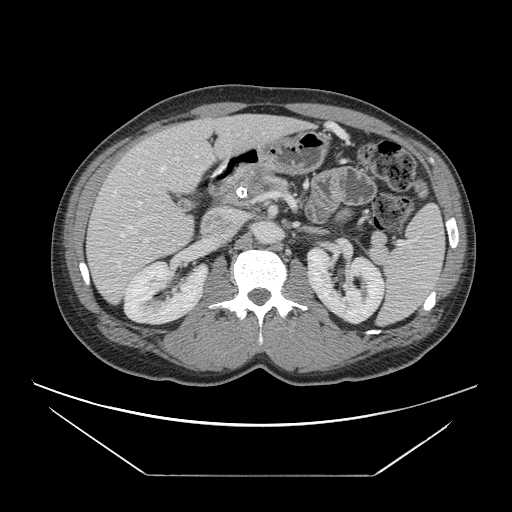
Image size 512x512, Computed tomography
• pancreas: <bbox>225, 171, 290, 204</bbox>
• pancreatic tumor: <bbox>244, 168, 266, 189</bbox>